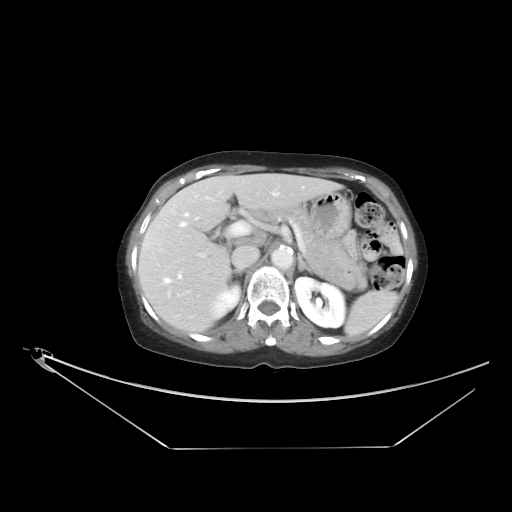 CT scan slice
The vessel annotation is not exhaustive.
hepatic_vessel:
  - box(197, 253, 205, 256)
  - box(272, 192, 273, 194)
liver_tumor:
  - box(149, 239, 163, 253)